CT scan slice, Slice index 27

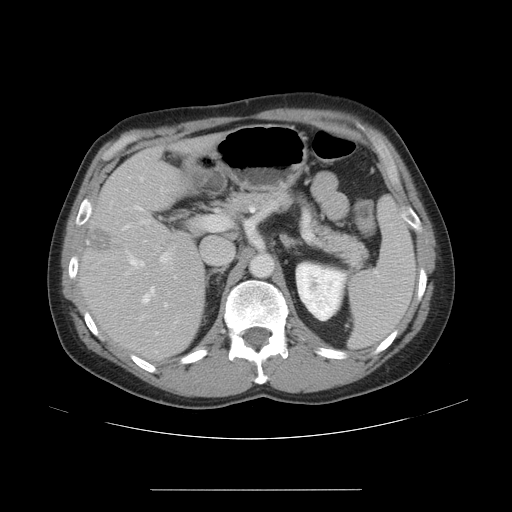

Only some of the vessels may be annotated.
liver_tumor:
  - (86, 227, 111, 253)
hepatic_vessel:
  - (155, 332, 157, 334)
  - (135, 206, 143, 210)
  - (126, 251, 128, 252)
  - (123, 225, 129, 229)
  - (173, 276, 176, 278)
  - (141, 219, 149, 223)
  - (160, 252, 169, 262)
  - (142, 287, 154, 302)
  - (130, 257, 143, 267)